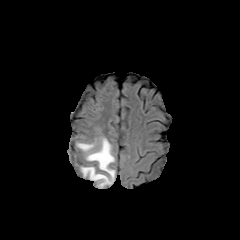
FLAIR magnetic resonance.
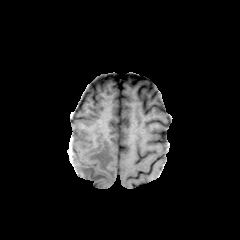
T1-weighted MRI.
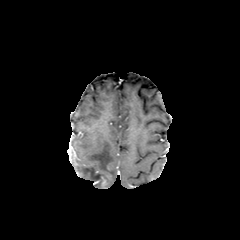
Post-contrast T1-weighted MRI.
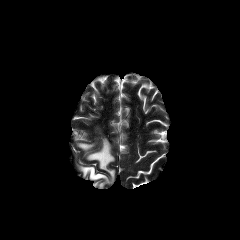
T2-weighted magnetic resonance.
240x240; Head
The non-enhancing tumor core is bounded by bbox(94, 175, 105, 186). The edema is located at bbox(75, 136, 115, 187).